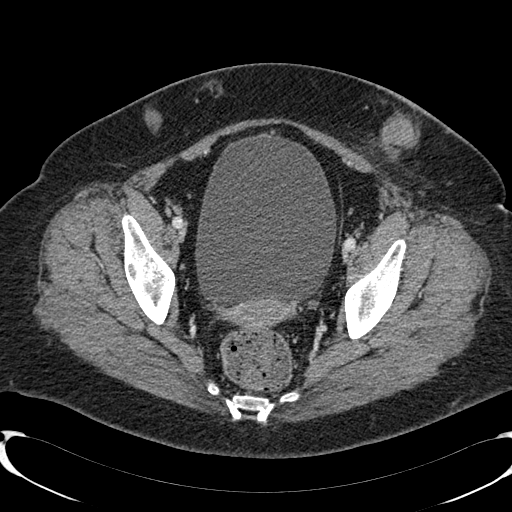

Lower abdomen. CT image.
Urinary bladder: bounding box box(196, 134, 336, 304).